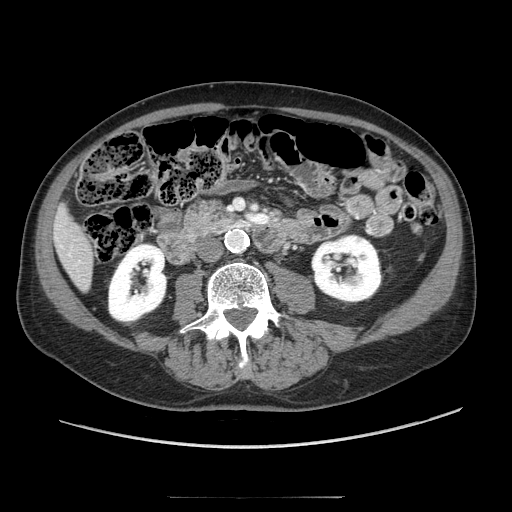

Image size 512x512, Computed tomography
Pancreas — box=[190, 201, 246, 236].